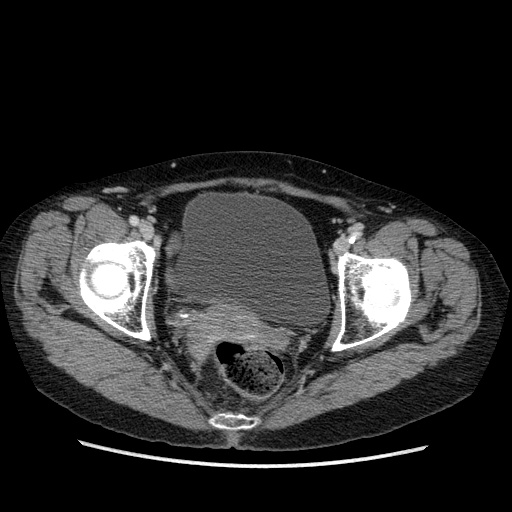

Pelvis, CT image

The urinary bladder appears at [x1=172, y1=191, x2=330, y2=326].